Slice index 99, Head
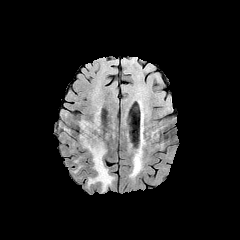
FLAIR magnetic resonance.
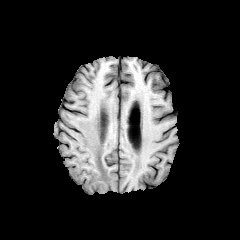
Same slice, T1-weighted MR.
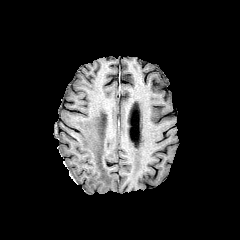
Post-contrast T1-weighted magnetic resonance.
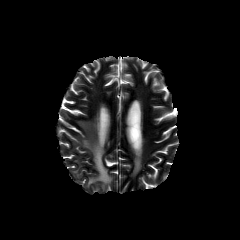
Same slice, T2-weighted MR.
edema:
  - 132 150 141 175
  - 80 117 113 191